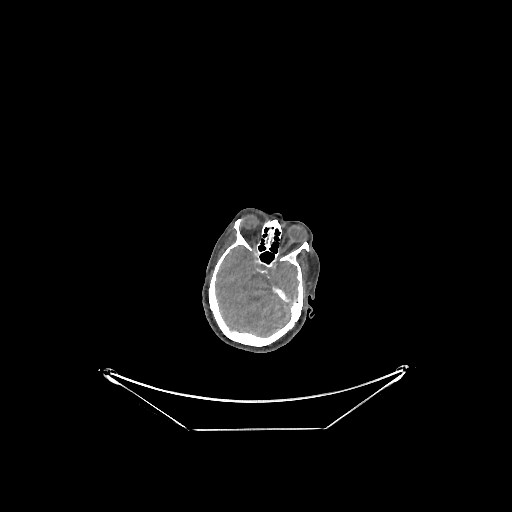 CT scan slice
<segmentation>
  <brain>x1=215, y1=245, x2=298, y2=337</brain>
</segmentation>